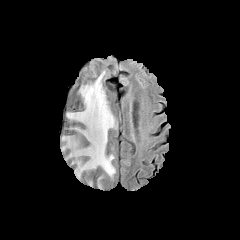
FLAIR MRI.
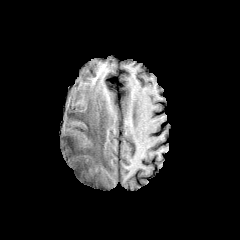
T1-weighted magnetic resonance.
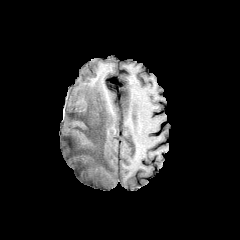
Post-contrast T1-weighted MR image.
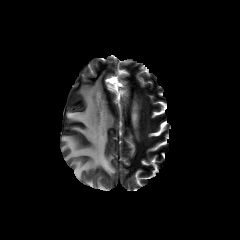
T2-weighted MR.
Image size 240x240
edema: (left=64, top=74, right=117, bottom=177)